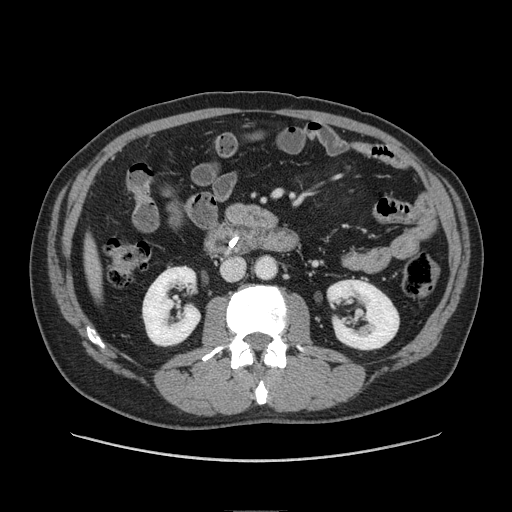

CT slice

Annotated regions:
• pancreas: rect(223, 200, 281, 236)